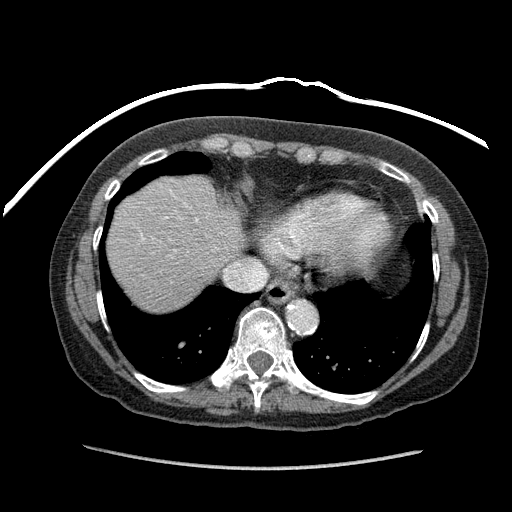 CT image. 512x512. Liver at [108,175,252,312].